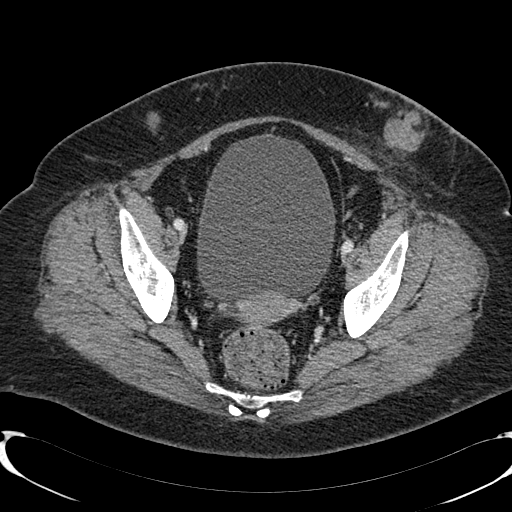 Image size 512x512; CT slice; Pelvis
Urinary bladder = region(197, 134, 335, 301).